CT, Field of view 446x446 mm, Slice index 36, Abdomen 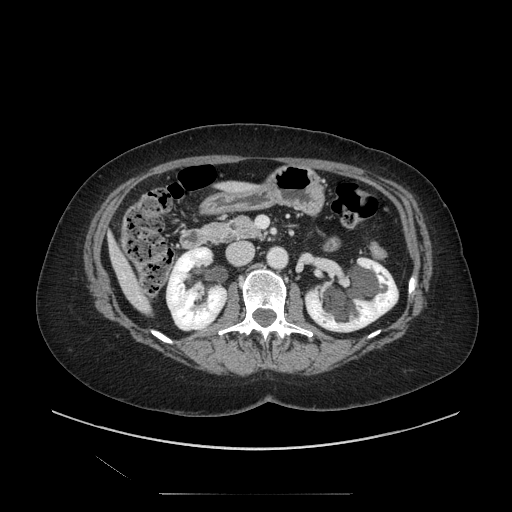 Findings:
• pancreas: [207,216,262,244]